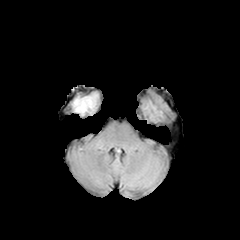
FLAIR MR image.
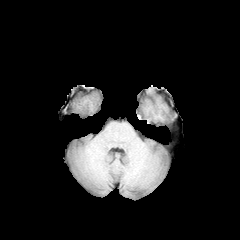
T1-weighted MRI.
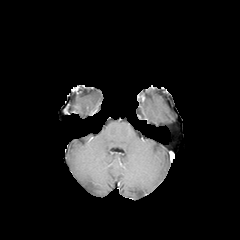
Post-contrast T1-weighted magnetic resonance.
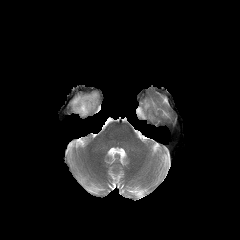
T2-weighted MR.
The edema appears at left=72, top=92, right=98, bottom=115.